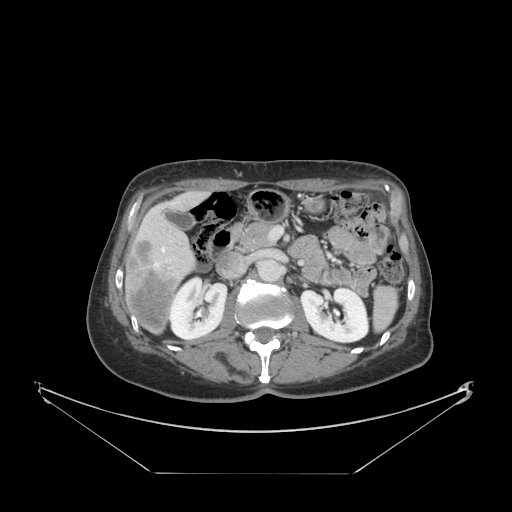
CT slice. 512x512 px.
spleen:
  - x1=375, y1=288, x2=397, y2=328